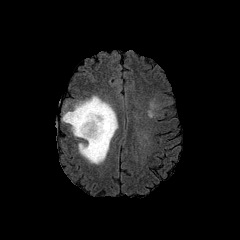
FLAIR MR.
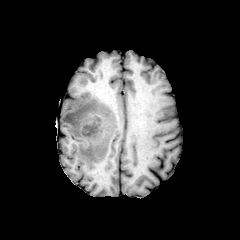
Same slice, T1-weighted MR.
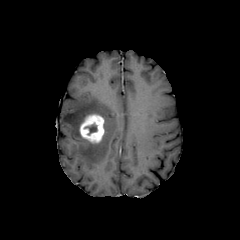
Same slice, post-contrast T1-weighted magnetic resonance.
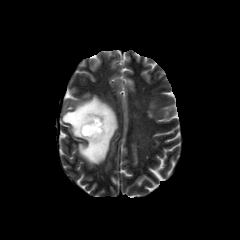
T2-weighted MR.
240x240 px
Edema: left=61, top=95, right=118, bottom=165.
Enhancing tumor: left=79, top=113, right=105, bottom=143.